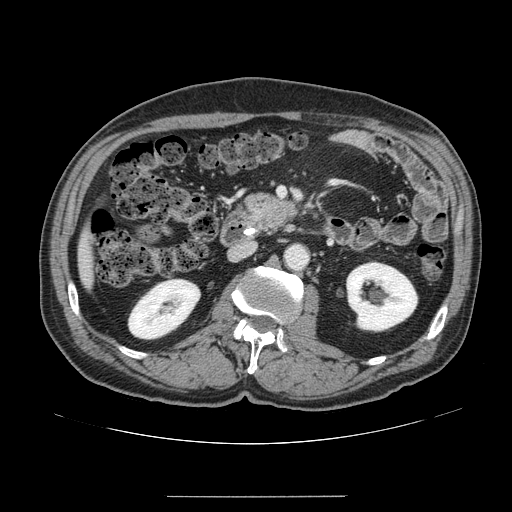
Image size 512x512; CT
pancreatic tumor: region(243, 193, 296, 231) | pancreas: region(258, 204, 299, 236); region(244, 191, 278, 197)